MRI slice | Medial temporal lobe | Slice 19/39

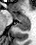

{
  "posterior_hippocampus": [
    "(left=15, top=20, right=29, bottom=30)"
  ],
  "anterior_hippocampus": [
    "(left=12, top=13, right=28, bottom=19)"
  ]
}